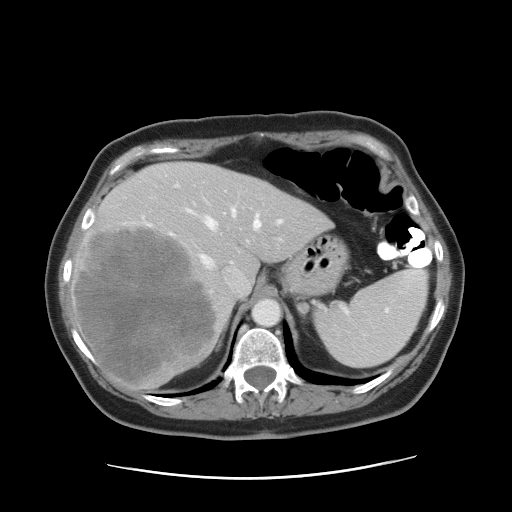

CT slice.
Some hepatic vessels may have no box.
liver tumor: rect(73, 225, 218, 383) | hepatic vessel: rect(143, 220, 151, 225); rect(245, 238, 250, 243); rect(201, 254, 216, 270); rect(253, 215, 260, 229); rect(204, 217, 216, 229); rect(175, 185, 178, 187); rect(224, 260, 249, 295); rect(277, 220, 282, 223); rect(232, 208, 235, 216); rect(187, 209, 193, 213); rect(170, 233, 173, 235)